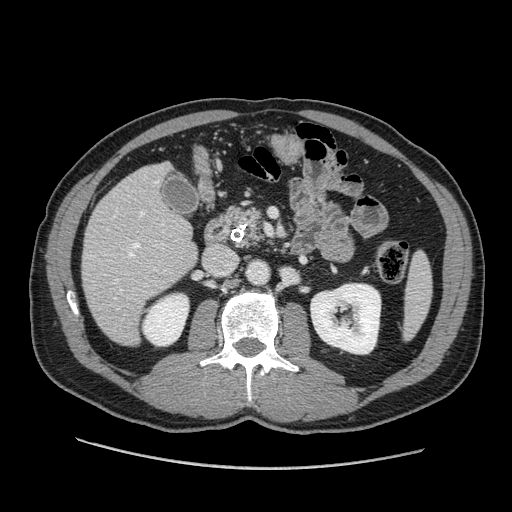 CT slice. Abdomen.
The pancreas is located at 225 204 266 249.